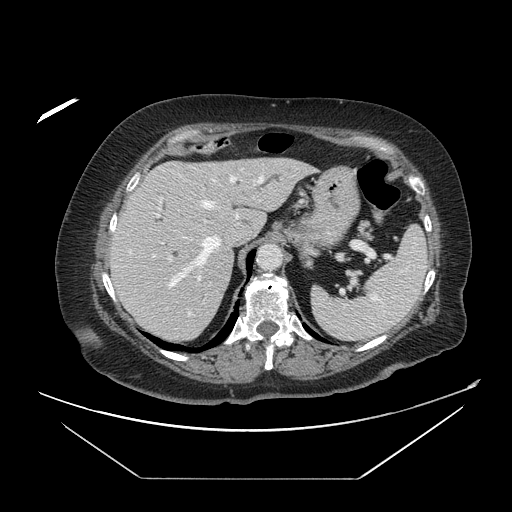

Image size 512x512 | Abdomen | Computed tomography
<segmentation>
  <pancreas>358:221:369:238</pancreas>
</segmentation>